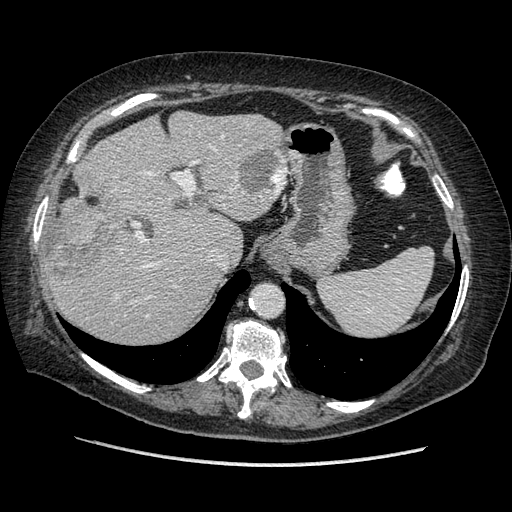 Liver; Computed tomography
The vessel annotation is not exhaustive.
{"hepatic_vessel": ["left=132, top=222, right=144, bottom=241", "left=116, top=294, right=119, bottom=297", "left=169, top=170, right=194, bottom=196"], "liver_tumor": ["left=52, top=186, right=108, bottom=269"]}